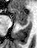
Hippocampus; Magnetic resonance

• posterior hippocampus: (x1=19, y1=23, x2=26, y2=25)
• anterior hippocampus: (x1=9, y1=7, x2=27, y2=22)